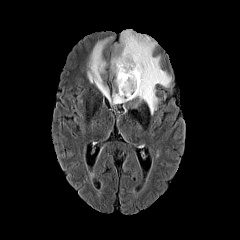
FLAIR MRI.
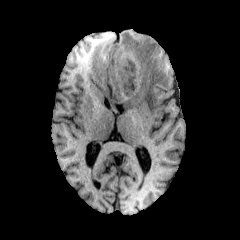
T1-weighted MR.
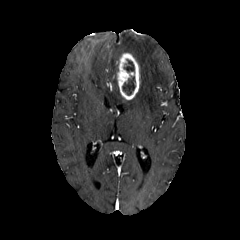
Post-contrast T1-weighted magnetic resonance.
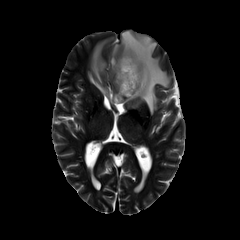
T2-weighted MR.
Head
The non-enhancing tumor core is bounded by 122 76 134 94. 2 edema regions are located at 110 29 170 114, 87 36 124 105. The enhancing tumor appears at 115 53 141 101.